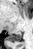
MR | Medial temporal lobe
Annotated regions:
• posterior hippocampus: l=7, t=32, r=21, b=42